Slice index 536, CT, Liver

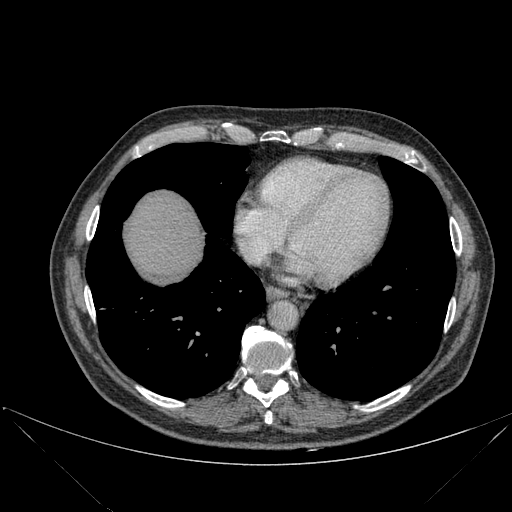

Segmented structures:
- bone: box=[444, 300, 455, 330]; box=[244, 378, 288, 406]; box=[406, 151, 415, 162]; box=[265, 131, 289, 142]; box=[86, 206, 98, 239]; box=[450, 217, 461, 254]; box=[136, 386, 183, 407]; box=[84, 287, 95, 319]; box=[264, 411, 271, 424]; box=[362, 386, 409, 411]; box=[242, 326, 291, 374]
- liver: box=[123, 191, 204, 275]
- lung: box=[86, 142, 265, 398]; box=[296, 156, 455, 400]